FLAIR MR.
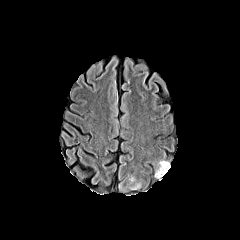
T1-weighted MR image.
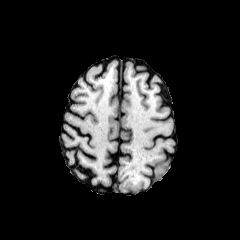
Post-contrast T1-weighted MR.
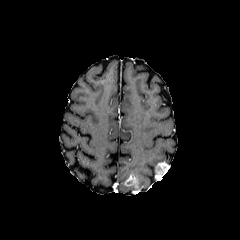
T2-weighted MRI.
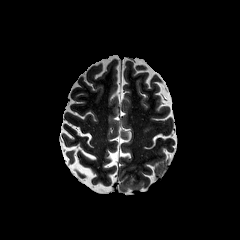
<segmentation>
  <enhancing_tumor>(123, 174, 139, 189), (154, 162, 170, 180)</enhancing_tumor>
  <edema>(151, 159, 169, 170), (118, 179, 135, 191)</edema>
</segmentation>